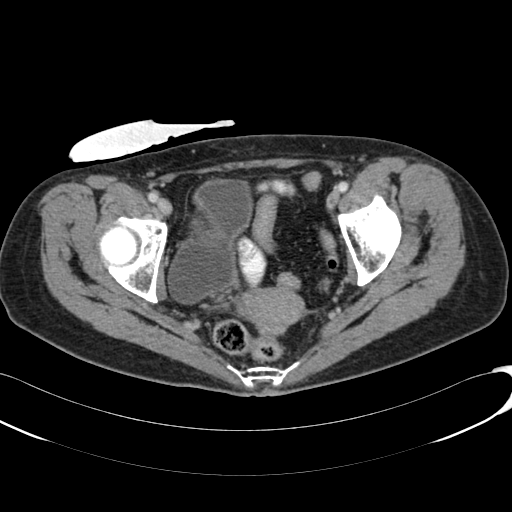 CT scan slice. Lower abdomen. Image size 512x512.

Urinary bladder at left=167, top=178, right=257, bottom=304.